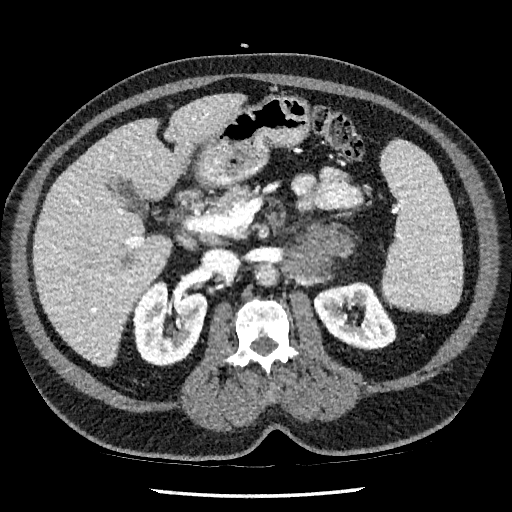

CT image
liver:
  - x1=34, y1=93, x2=244, y2=364
kidney:
  - x1=314, y1=283, x2=394, y2=348
  - x1=134, y1=281, x2=206, y2=364
hepatic_lesion:
  - x1=122, y1=256, x2=133, y2=270